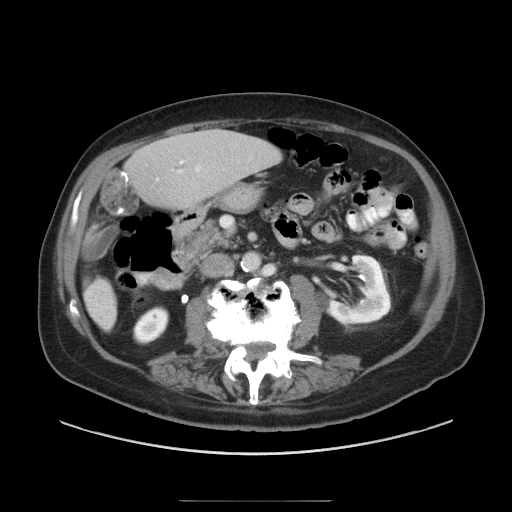

CT slice; Abdomen; 512x512
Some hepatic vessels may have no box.
<segmentation>
  <hepatic_vessel>[x1=157, y1=179, x2=158, y2=180], [x1=179, y1=169, x2=182, y2=173], [x1=180, y1=161, x2=183, y2=163], [x1=196, y1=165, x2=200, y2=171]</hepatic_vessel>
</segmentation>